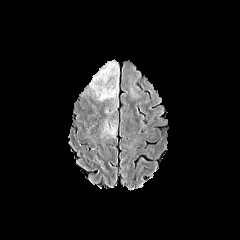
FLAIR magnetic resonance.
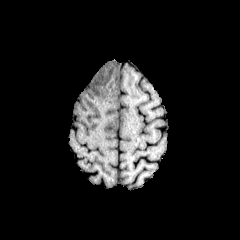
T1-weighted MRI.
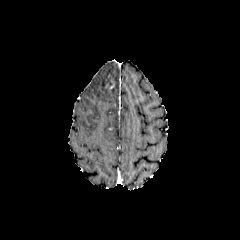
Post-contrast T1-weighted MR.
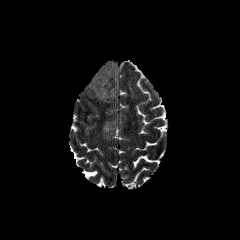
T2-weighted MR image.
240x240 px.
Edema = <box>97,62,119,96</box>, <box>101,87,107,98</box>.